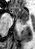

Medial temporal lobe, MR, Image size 35x49
posterior hippocampus: {"x1": 18, "y1": 21, "x2": 26, "y2": 25} | anterior hippocampus: {"x1": 12, "y1": 6, "x2": 28, "y2": 20}